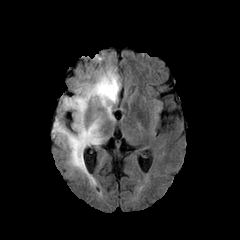
FLAIR MR image.
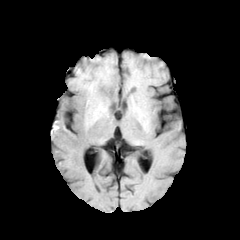
T1-weighted MRI of the same slice.
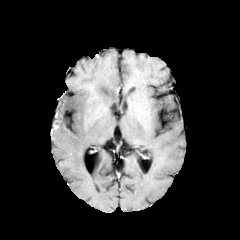
Post-contrast T1-weighted magnetic resonance of the same slice.
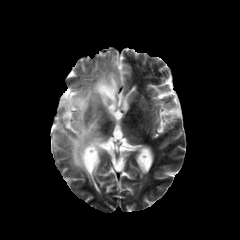
T2-weighted MR image.
Image size 240x240 | Brain
<segmentation>
  <edema>bbox(52, 63, 120, 185)</edema>
</segmentation>